FLAIR MRI.
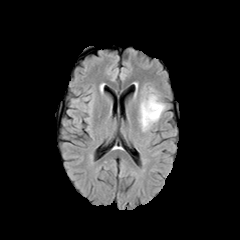
T1-weighted MR image.
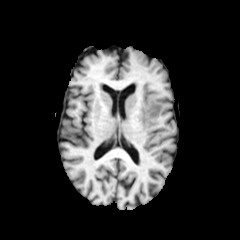
Post-contrast T1-weighted MR image.
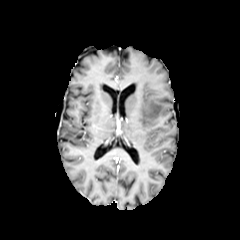
T2-weighted MR.
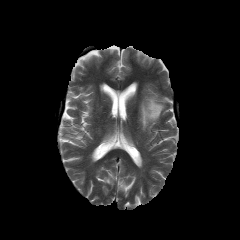
240x240 px
Edema — (141,96,164,130).